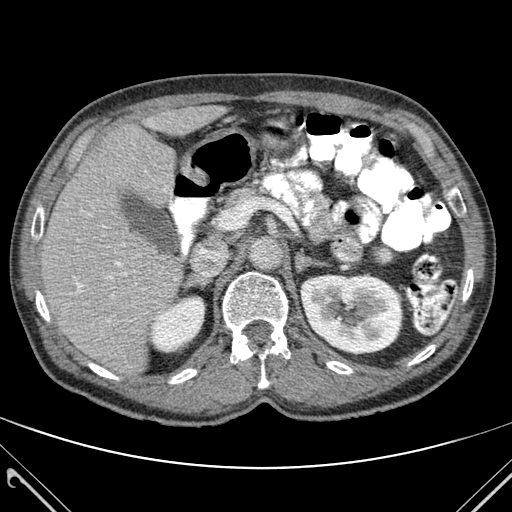 Image size 512x512 | CT image
bone: <box>449,188,465,210</box>, <box>89,363,117,379</box>, <box>36,291,49,320</box>, <box>258,365,268,387</box>, <box>463,269,472,300</box>, <box>327,361,351,373</box>, <box>223,272,290,362</box>, <box>170,369,196,383</box>, <box>31,188,50,239</box>, <box>409,345,434,364</box> | liver: <box>147,106,223,135</box>, <box>40,126,182,373</box> | kidney: <box>152,298,203,351</box>, <box>301,276,401,352</box>